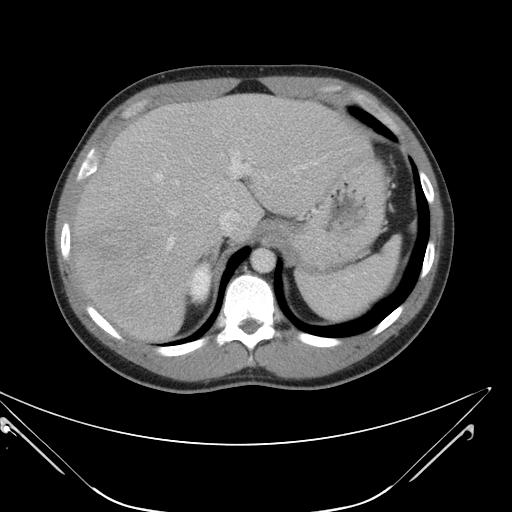 Liver | Computed tomography | 512x512 px
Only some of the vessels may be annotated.
10 hepatic vessel regions are located at l=167, t=237, r=173, b=249; l=229, t=151, r=250, b=177; l=293, t=169, r=295, b=172; l=219, t=210, r=240, b=233; l=229, t=149, r=231, b=151; l=300, t=165, r=305, b=168; l=175, t=181, r=178, b=184; l=170, t=211, r=175, b=214; l=153, t=174, r=162, b=180; l=264, t=175, r=267, b=177. The liver tumor is bounded by l=77, t=228, r=161, b=272.